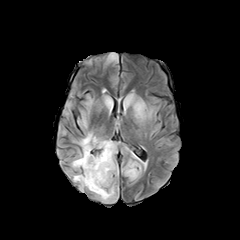
FLAIR MR.
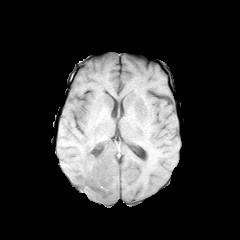
T1-weighted MRI of the same slice.
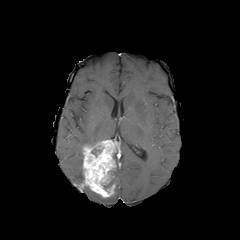
Same slice, post-contrast T1-weighted MRI.
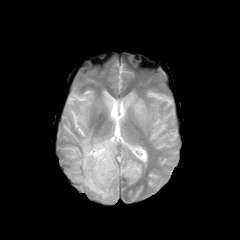
T2-weighted MR image.
2 non-enhancing tumor core regions are located at l=77, t=169, r=84, b=190; l=104, t=181, r=115, b=193. The enhancing tumor is at l=82, t=140, r=115, b=197. 6 edema regions are located at l=88, t=190, r=117, b=203; l=71, t=148, r=82, b=185; l=77, t=111, r=87, b=128; l=84, t=95, r=93, b=106; l=123, t=94, r=147, b=120; l=77, t=132, r=102, b=147.